FLAIR MR.
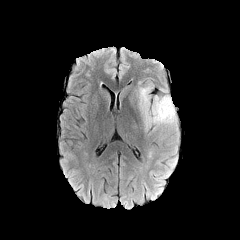
T1-weighted MR image.
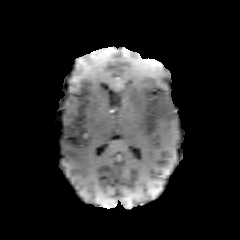
Post-contrast T1-weighted magnetic resonance.
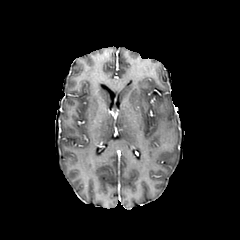
T2-weighted magnetic resonance.
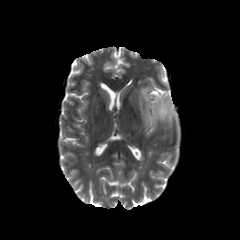
Image size 240x240.
{"edema": ["(138, 83, 179, 157)"]}